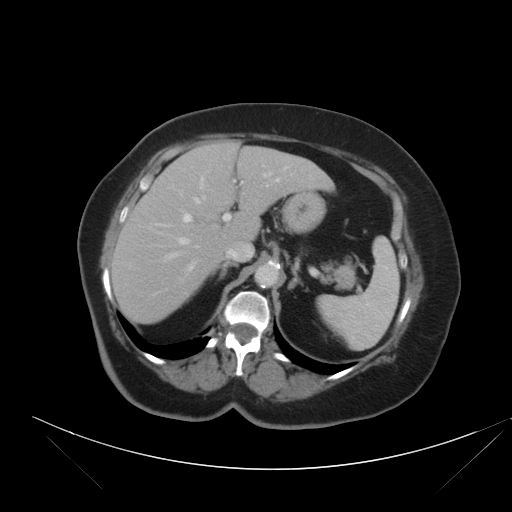
Liver | CT
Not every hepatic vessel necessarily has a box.
The largest 15 hepatic vessel regions (of 17) appear at [177,237,189,244], [263,172,271,176], [165,253,178,260], [274,178,279,181], [170,186,175,189], [180,210,192,222], [148,226,161,234], [266,184,268,186], [180,279,182,281], [155,223,170,226], [194,196,205,203], [178,191,182,194], [241,182,243,183], [186,262,194,271], [199,173,203,188].